Slice 579 of 917, CT slice, Liver, Image width 429 mm 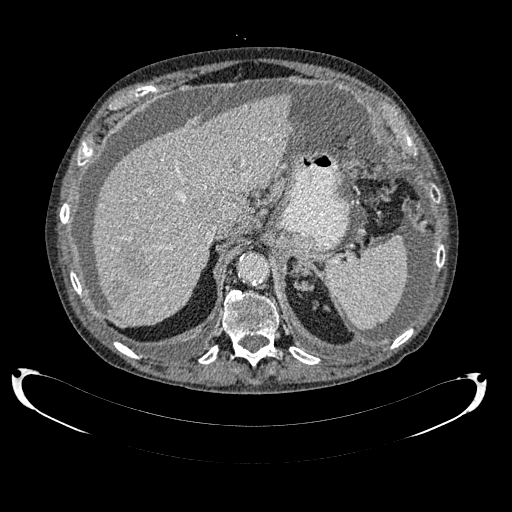
Segmented structures:
* hepatic lesion: x1=191, y1=196, x2=218, y2=225; x1=109, y1=282, x2=127, y2=300; x1=122, y1=246, x2=147, y2=277
* liver: x1=93, y1=94, x2=292, y2=325